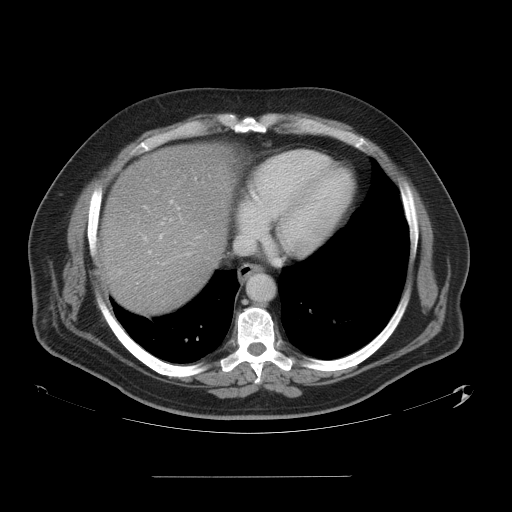

CT image; Liver

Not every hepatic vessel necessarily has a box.
{
  "hepatic_vessel": [
    "159:234:161:238",
    "186:253:188:254",
    "170:200:171:202",
    "170:218:171:220",
    "149:251:151:253"
  ]
}